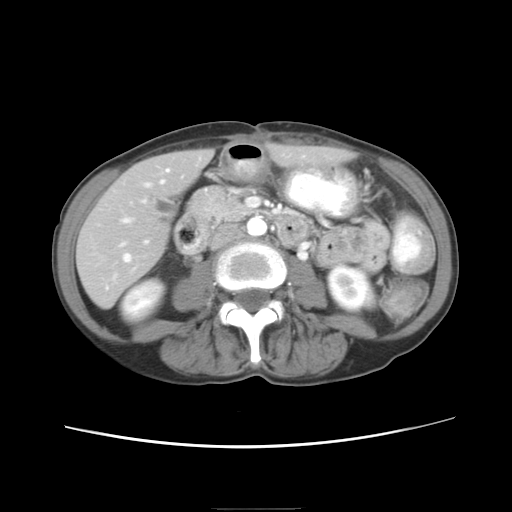
CT scan slice | 512x512
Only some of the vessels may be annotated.
hepatic vessel: left=160, top=180, right=163, bottom=182; left=144, top=240, right=147, bottom=242; left=145, top=182, right=149, bottom=186; left=122, top=218, right=129, bottom=222; left=143, top=200, right=144, bottom=201; left=123, top=253, right=129, bottom=261